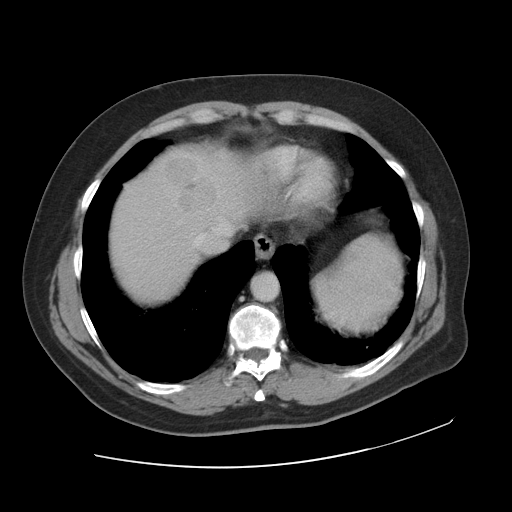 CT scan slice. 512x512 px. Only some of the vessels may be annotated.
Annotated regions:
• liver tumor: l=165, t=155, r=218, b=215
• hepatic vessel: l=218, t=224, r=228, b=229; l=218, t=217, r=221, b=219; l=196, t=237, r=227, b=251